Computed tomography
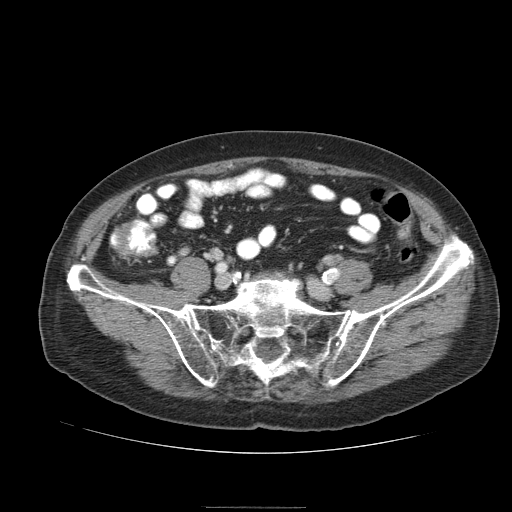

2 colon tumor regions are bounded by l=114, t=222, r=156, b=257; l=142, t=226, r=153, b=237.